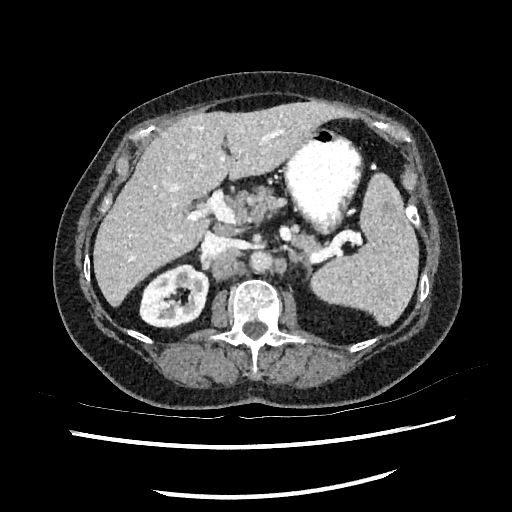 CT scan slice

liver: box(93, 102, 359, 307) | kidney: box(140, 265, 207, 326)